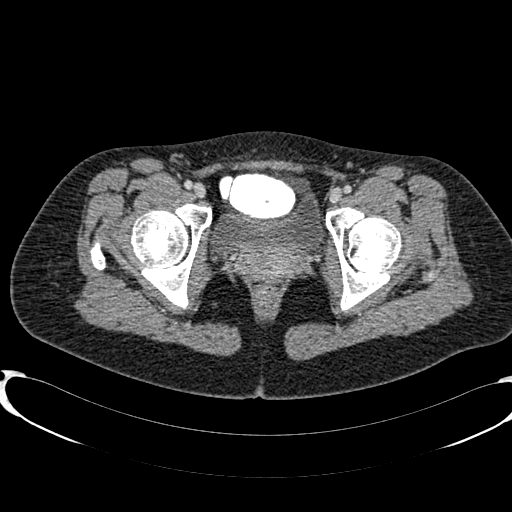

Lower abdomen; CT scan slice

Segmented structures:
- urinary bladder: bbox=[217, 192, 322, 255]